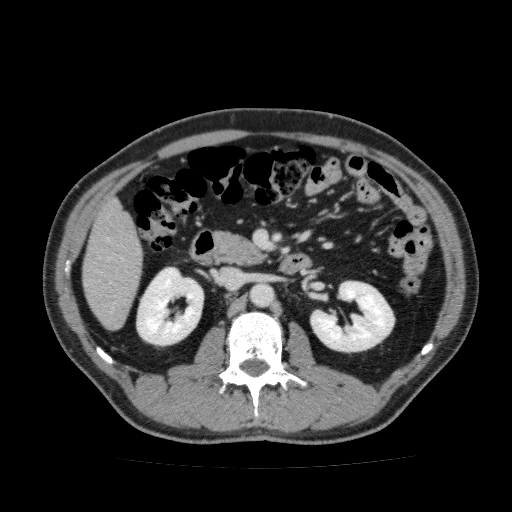

512x512, CT slice
Liver at left=81, top=197, right=143, bottom=330.
Kidney at left=311, top=281, right=394, bottom=351; left=137, top=267, right=203, bottom=345.